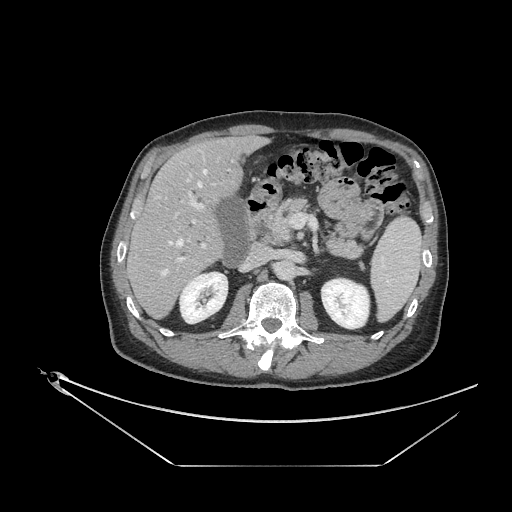
CT scan slice, Image size 512x512

2 pancreas regions are bounded by (left=325, top=235, right=363, bottom=259), (left=266, top=197, right=315, bottom=244). The pancreatic tumor is bounded by (left=278, top=223, right=290, bottom=239).